CT image
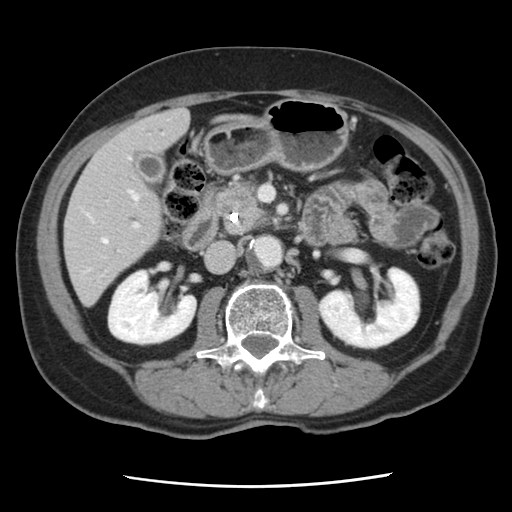

pancreatic_tumor:
  - left=213, top=185, right=266, bottom=235
pancreas:
  - left=229, top=180, right=263, bottom=209